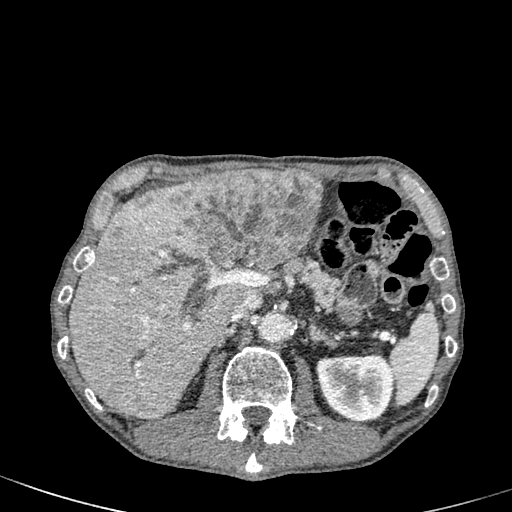 512x512 px. Computed tomography. Liver.

The kidney is located at <box>315,355,397,420</box>. 4 liver lesion regions appear at <box>134,393,148,408</box>, <box>164,317,174,327</box>, <box>185,169,322,271</box>, <box>113,228,123,237</box>. The liver appears at <box>69,179,248,417</box>.